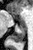

Image size 33x50 | Magnetic resonance | Medial temporal lobe

posterior_hippocampus:
  - box=[10, 28, 25, 41]
anterior_hippocampus:
  - box=[11, 14, 16, 17]